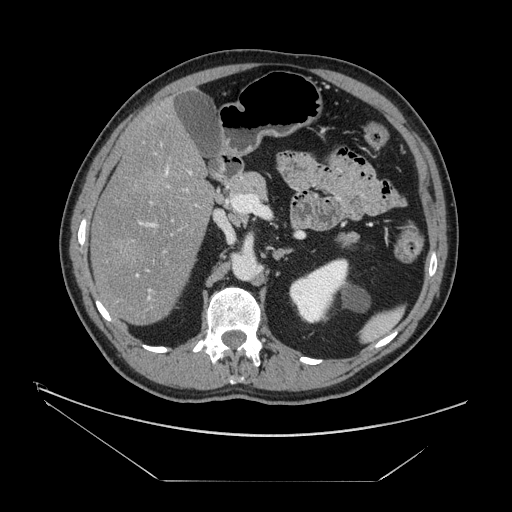 512x512 px. CT image. Liver. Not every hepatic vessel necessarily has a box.
Hepatic vessel: (165,169,167,173), (148,224,154,225).